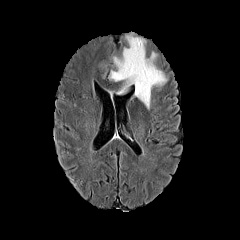
FLAIR MR.
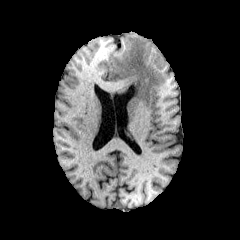
Same slice, T1-weighted magnetic resonance.
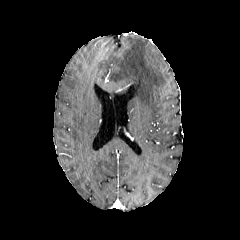
Post-contrast T1-weighted magnetic resonance of the same slice.
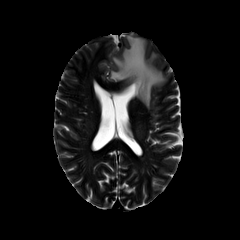
T2-weighted MR image.
Brain
Edema: bounding box 109 32 166 108.